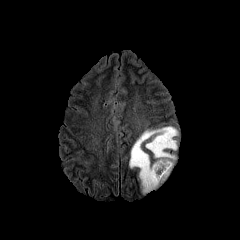
FLAIR MRI.
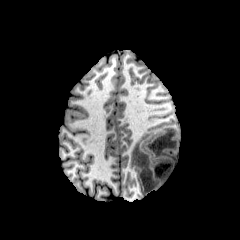
T1-weighted MR.
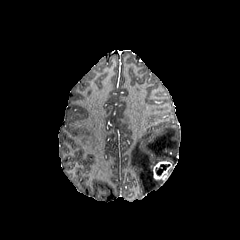
Post-contrast T1-weighted MR image.
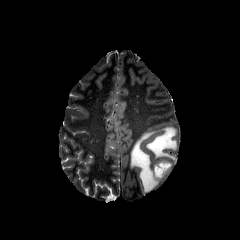
T2-weighted MR image.
Head
The edema is located at 129,127,177,193. The enhancing tumor appears at 153,158,174,180. The non-enhancing tumor core is at 155,164,170,176.